Slice 48/155, Head
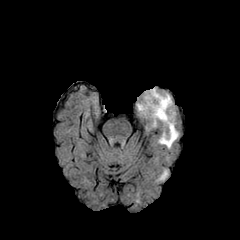
FLAIR MRI.
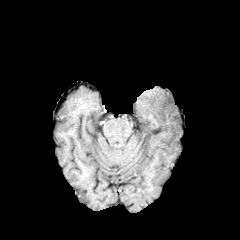
Same slice, T1-weighted magnetic resonance.
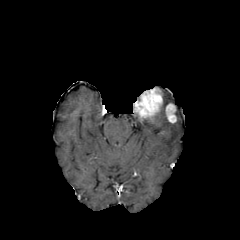
Post-contrast T1-weighted magnetic resonance.
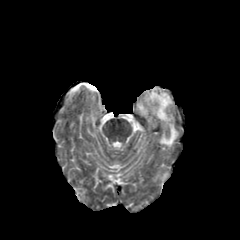
T2-weighted MR.
Findings:
* edema: region(156, 111, 178, 148); region(163, 92, 171, 105)
* enhancing tumor: region(165, 102, 176, 123); region(136, 87, 163, 118)